FLAIR MR.
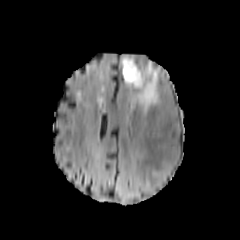
T1-weighted MRI.
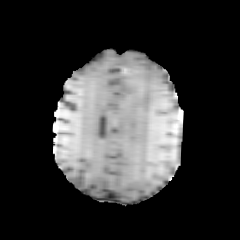
Post-contrast T1-weighted magnetic resonance.
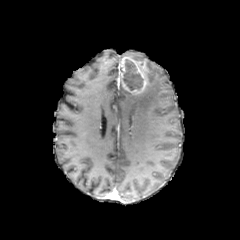
T2-weighted MR image.
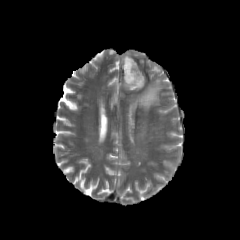
Head
{
  "non-enhancing_tumor_core": [
    "rect(123, 58, 143, 91)"
  ],
  "enhancing_tumor": [
    "rect(120, 55, 147, 94)"
  ],
  "edema": [
    "rect(127, 61, 160, 113)"
  ]
}